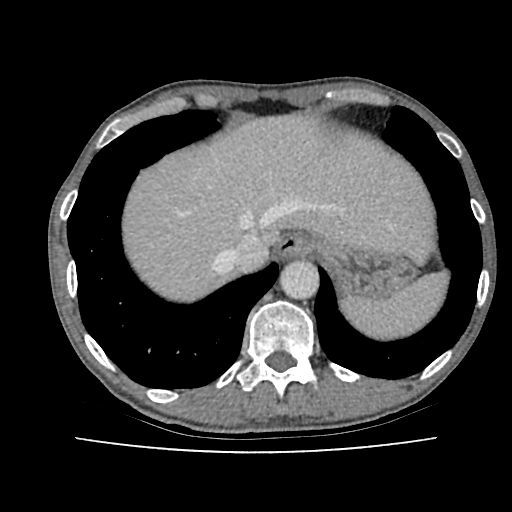
CT scan slice
The liver is bounded by (124,116,436,297).